FLAIR MRI.
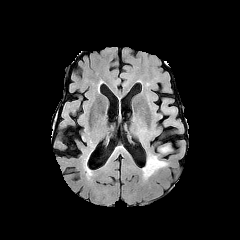
T1-weighted MR image.
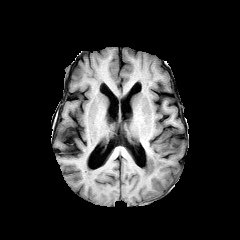
Post-contrast T1-weighted MR.
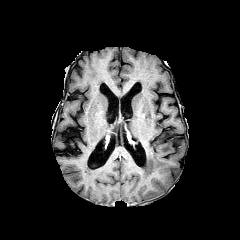
T2-weighted MRI.
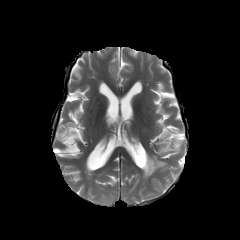
Head, 240x240 px
2 edema regions appear at 142 153 167 179, 159 145 171 152.